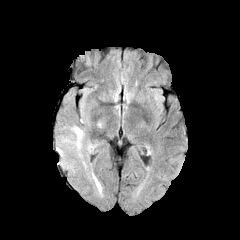
FLAIR magnetic resonance.
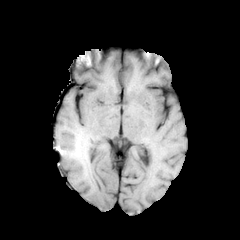
T1-weighted MRI of the same slice.
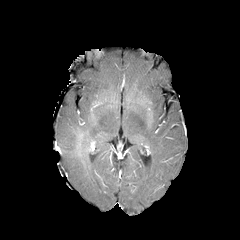
Post-contrast T1-weighted MRI.
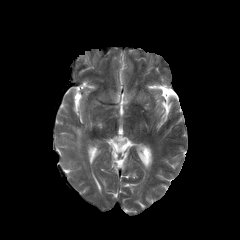
T2-weighted MRI of the same slice.
240x240 px.
Segmented structures:
- edema: 56, 126, 95, 156